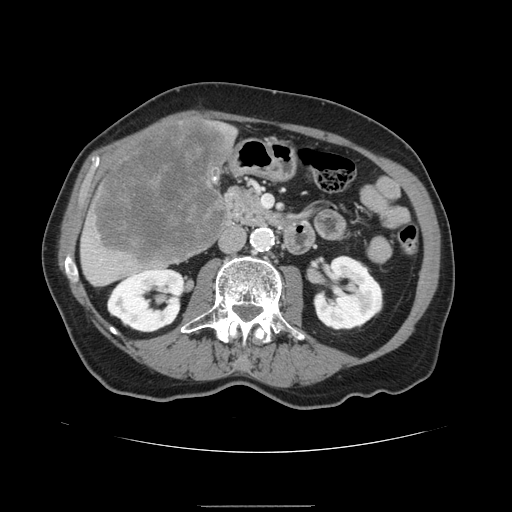
Liver | CT scan slice

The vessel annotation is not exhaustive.
Annotated regions:
- liver tumor: 93:122:230:264